Slice 64 of 100. Computed tomography.

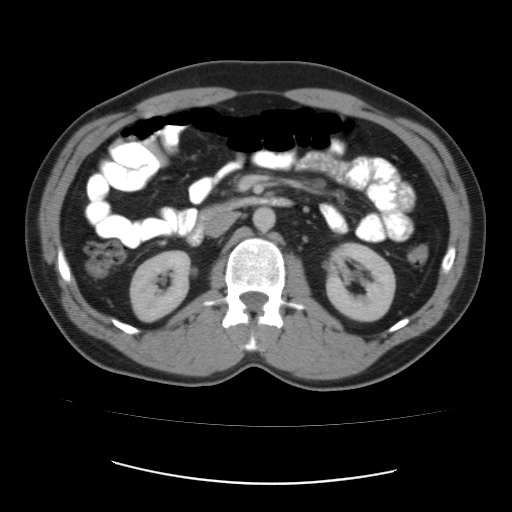
Colon tumor — (left=408, top=244, right=427, bottom=263).